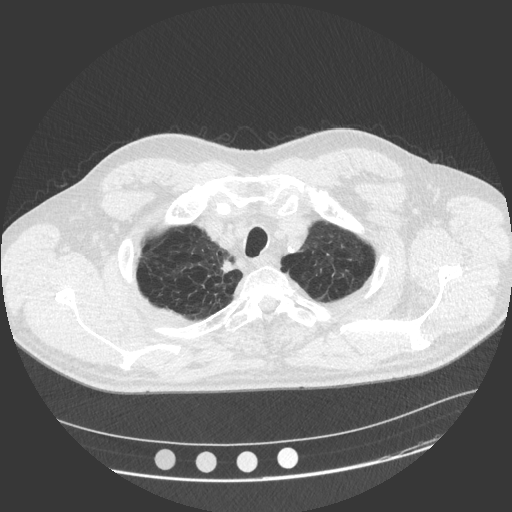

Thorax. CT scan slice. 512x512 px.
The lung tumor is located at <bbox>221, 259, 236, 273</bbox>.